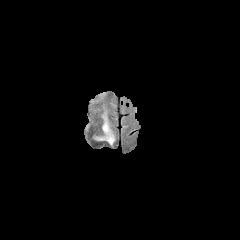
FLAIR MRI.
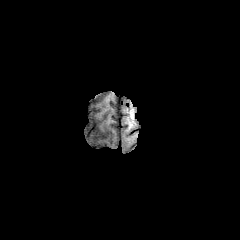
T1-weighted MRI.
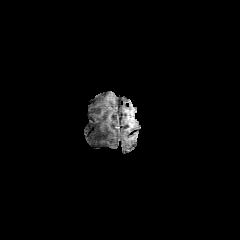
Post-contrast T1-weighted magnetic resonance.
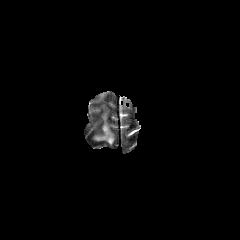
Same slice, T2-weighted MR image.
Image size 240x240. Brain.
The edema is located at (left=94, top=113, right=114, bottom=145).